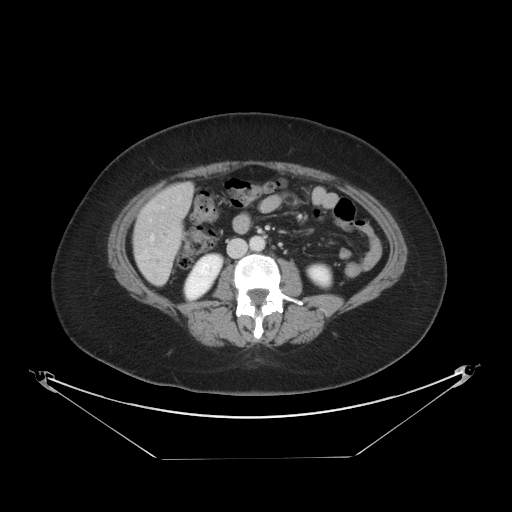

Abdomen; CT slice
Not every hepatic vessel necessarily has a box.
Hepatic vessel: <bbox>151, 236, 153, 239</bbox>.